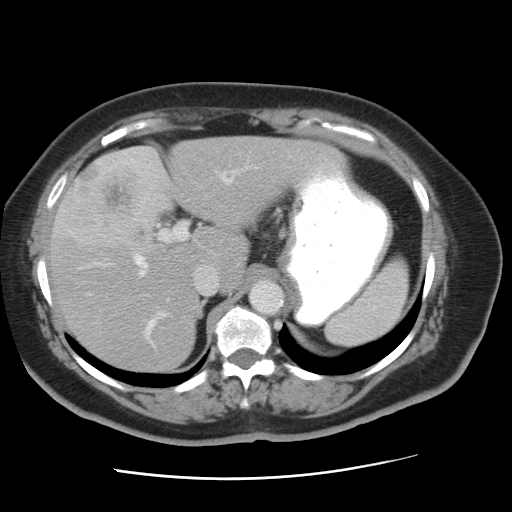

Abdomen | Computed tomography

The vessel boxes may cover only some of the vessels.
{"hepatic_vessel": ["<bbox>159, 221, 187, 240</bbox>", "<bbox>134, 255, 147, 275</bbox>", "<bbox>157, 311, 165, 315</bbox>", "<bbox>217, 170, 236, 183</bbox>", "<bbox>92, 262, 105, 264</bbox>", "<bbox>144, 319, 155, 340</bbox>", "<bbox>195, 266, 217, 293</bbox>"], "liver_tumor": ["<bbox>59, 152, 147, 241</bbox>"]}